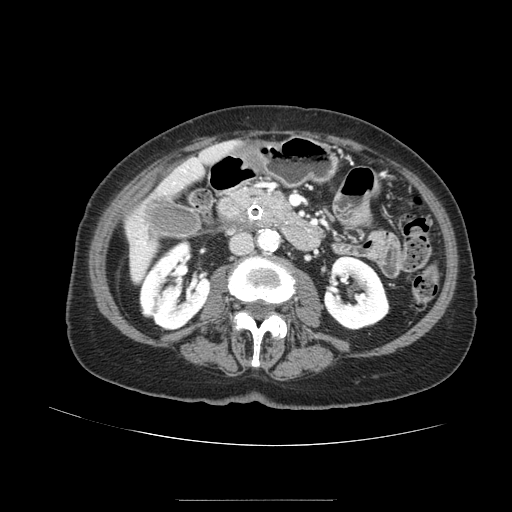 Computed tomography

The pancreatic tumor lies within (left=263, top=206, right=272, bottom=219). The pancreas is at (left=233, top=188, right=292, bottom=216).